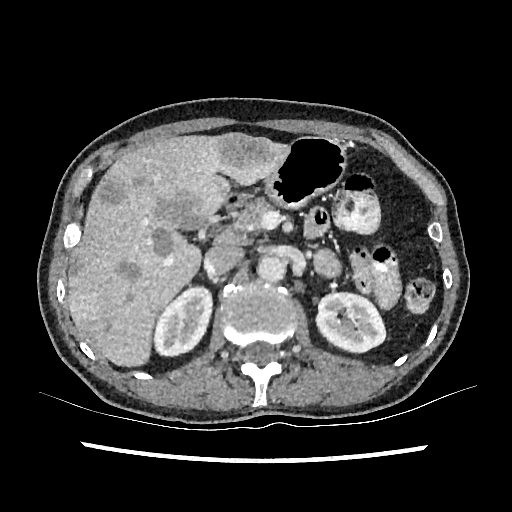 CT slice
{
  "focal_liver_lesion": [
    "(left=157, top=192, right=205, bottom=228)",
    "(left=218, top=134, right=273, bottom=168)",
    "(left=98, top=179, right=124, bottom=204)",
    "(left=132, top=177, right=145, bottom=187)",
    "(left=69, top=256, right=83, bottom=276)",
    "(left=151, top=227, right=173, bottom=256)",
    "(left=103, top=318, right=111, bottom=333)",
    "(left=82, top=331, right=92, bottom=339)",
    "(left=118, top=260, right=141, bottom=280)"
  ],
  "liver": [
    "(left=68, top=134, right=288, bottom=365)"
  ],
  "kidney": [
    "(left=154, top=288, right=211, bottom=357)",
    "(left=316, top=293, right=385, bottom=352)"
  ]
}